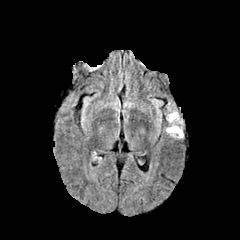
FLAIR MR.
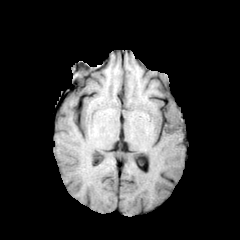
Same slice, T1-weighted magnetic resonance.
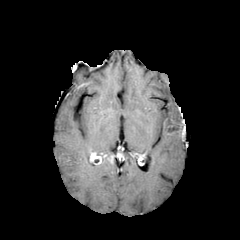
Post-contrast T1-weighted MRI.
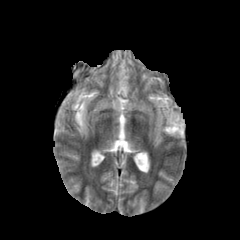
Same slice, T2-weighted magnetic resonance.
Brain
non-enhancing tumor core: x1=166, y1=119, x2=183, y2=134 | edema: x1=151, y1=99, x2=162, y2=112; x1=163, y1=102, x2=183, y2=138